FLAIR magnetic resonance.
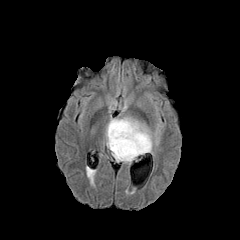
T1-weighted magnetic resonance.
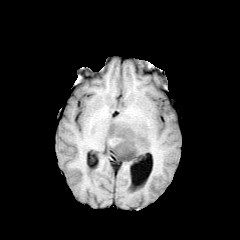
Post-contrast T1-weighted MR.
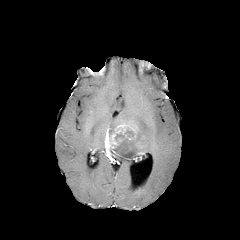
T2-weighted MR.
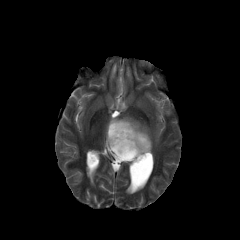
2 edema regions are located at <bbox>105, 98, 158, 155</bbox>, <bbox>115, 158, 132, 165</bbox>. The non-enhancing tumor core is at <bbox>111, 132, 147, 160</bbox>. 2 enhancing tumor regions appear at <bbox>104, 119, 139, 156</bbox>, <bbox>135, 141, 146, 154</bbox>.